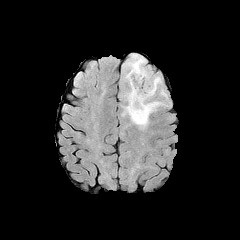
FLAIR MRI.
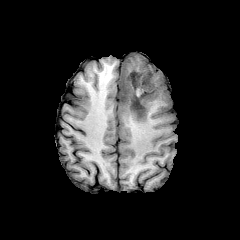
T1-weighted MR of the same slice.
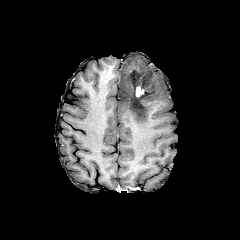
Same slice, post-contrast T1-weighted magnetic resonance.
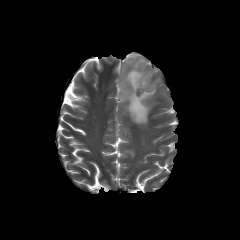
Same slice, T2-weighted MR.
Brain
non-enhancing tumor core: 128:72:151:114 | edema: 120:54:161:128 | enhancing tumor: 136:86:143:96